FLAIR magnetic resonance.
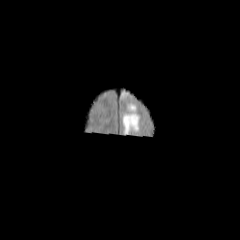
T1-weighted MR.
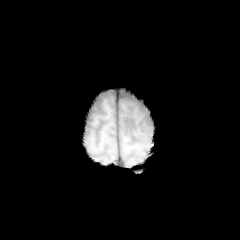
Post-contrast T1-weighted MR.
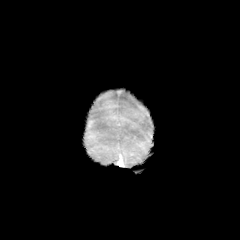
T2-weighted magnetic resonance.
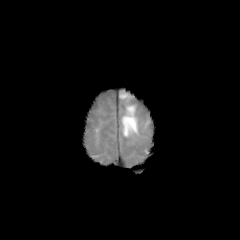
Edema — bbox=[122, 104, 138, 137]; bbox=[119, 89, 132, 99].